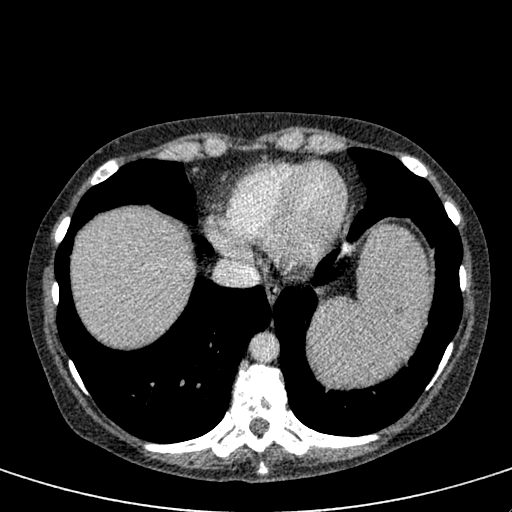 Image size 512x512 | Abdomen | CT scan slice
Liver at box(72, 210, 191, 345).